Liver; 512x512; CT image 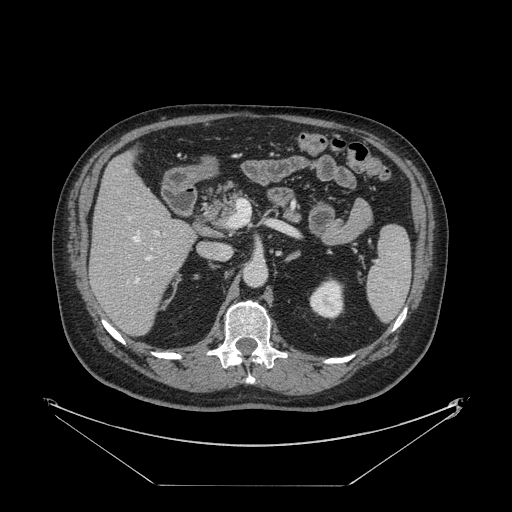
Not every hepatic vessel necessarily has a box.
{"hepatic_vessel": ["x1=128, y1=217, x2=129, y2=218", "x1=154, y1=231, x2=157, y2=233", "x1=146, y1=256, x2=150, y2=259"]}